CT; Slice 602 of 908
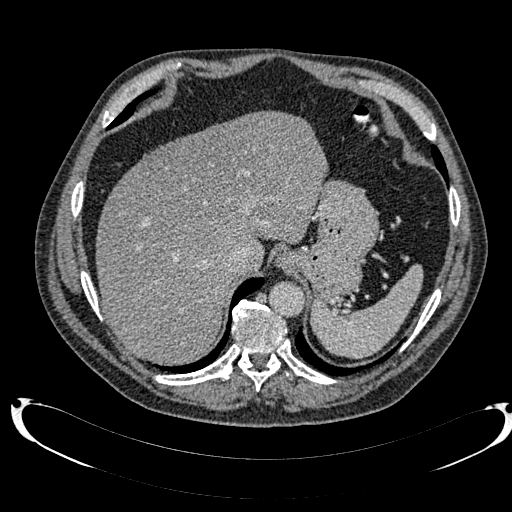
Hepatic lesion at bbox=[137, 119, 267, 222].
Liver at bbox=[148, 140, 177, 154]; bbox=[96, 111, 327, 363].